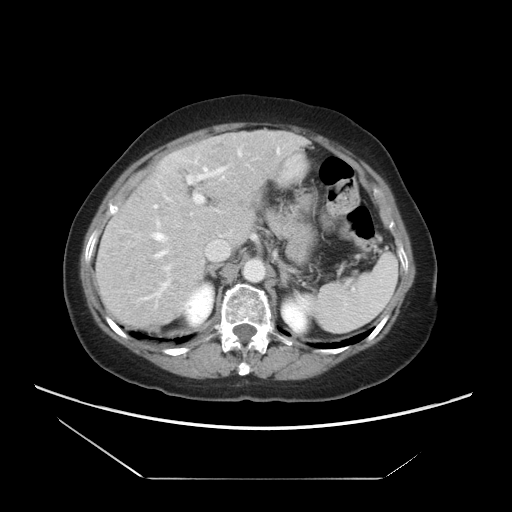
Abdomen; CT slice
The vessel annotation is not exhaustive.
Hepatic vessel: box(141, 280, 169, 299); box(238, 150, 241, 155); box(164, 266, 169, 271); box(156, 221, 160, 227); box(277, 148, 279, 153); box(194, 195, 203, 202); box(198, 167, 225, 179); box(165, 196, 169, 199); box(152, 232, 167, 241); box(155, 250, 167, 257); box(194, 159, 197, 163); box(187, 175, 190, 182); box(154, 205, 156, 208).
Liver tumor: box(209, 143, 230, 166).